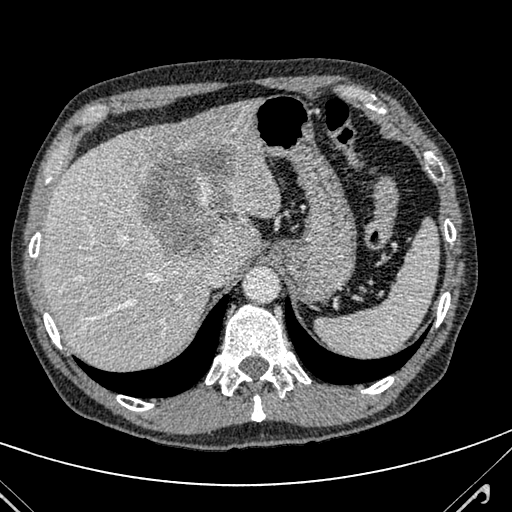

CT slice.

The liver is at (x1=42, y1=101, x2=280, y2=369). The hepatic lesion is at (x1=137, y1=140, x2=236, y2=262).